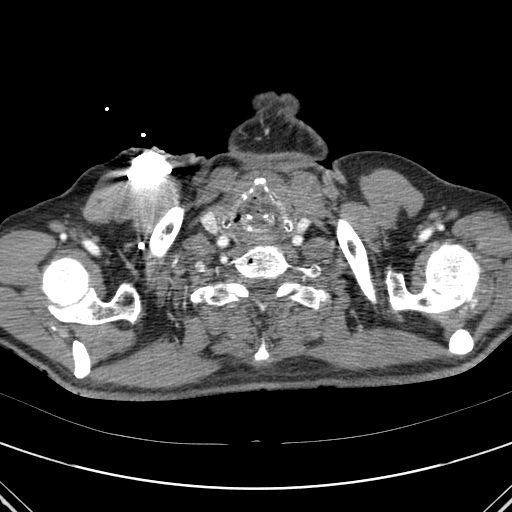 Image size 512x512; Computed tomography
Bone — <bbox>259, 302, 267, 309</bbox>, <bbox>419, 229, 431, 240</bbox>, <bbox>42, 257, 140, 324</bbox>, <bbox>72, 340, 90, 378</bbox>, <bbox>386, 244, 479, 313</bbox>, <bbox>449, 329, 473, 354</bbox>, <bbox>274, 268, 328, 308</bbox>, <bbox>337, 219, 375, 302</bbox>, <bbox>233, 246, 290, 278</bbox>, <bbox>190, 281, 251, 305</bbox>, <bbox>149, 205, 183, 263</bbox>.